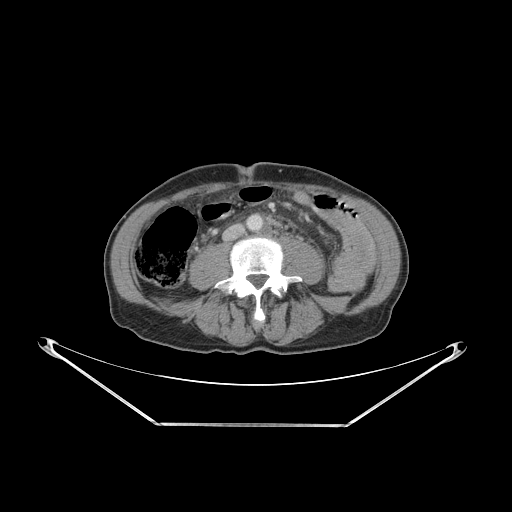
CT scan slice
Bone at {"x1": 226, "y1": 238, "x2": 289, "y2": 326}.